Image width 386 mm, CT scan slice
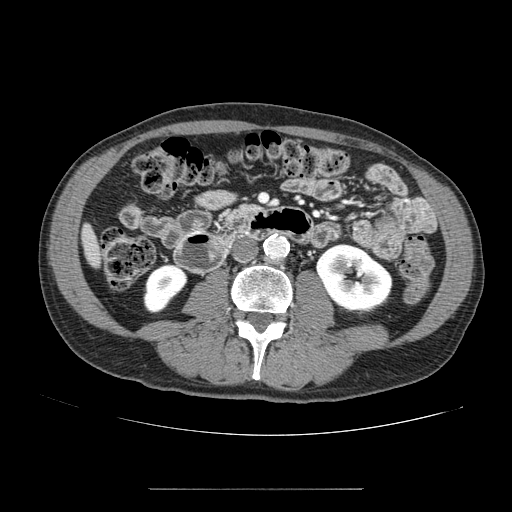
Findings:
• pancreas: x1=221 y1=205 x2=259 y2=230